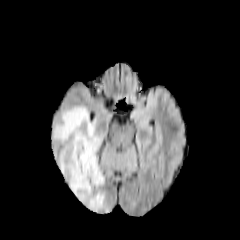
FLAIR MRI.
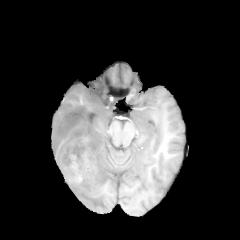
T1-weighted MR image.
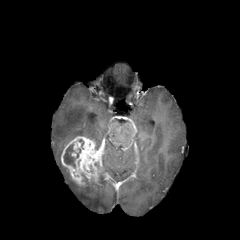
Post-contrast T1-weighted MR.
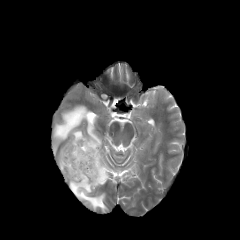
T2-weighted MRI.
Image size 240x240
- non-enhancing tumor core: rect(82, 178, 97, 185); rect(63, 144, 76, 167)
- edema: rect(52, 105, 107, 211)
- enhancing tumor: rect(61, 135, 109, 186)